Slice 95 of 155
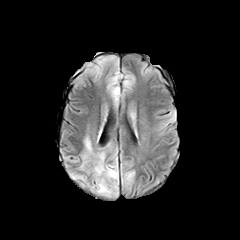
FLAIR MRI.
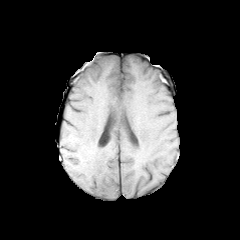
T1-weighted MR.
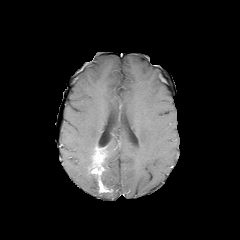
Post-contrast T1-weighted MR image of the same slice.
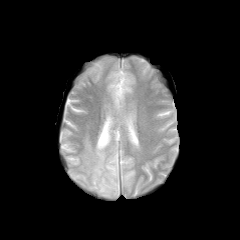
Same slice, T2-weighted magnetic resonance.
enhancing_tumor:
  - box(92, 152, 109, 192)
edema:
  - box(80, 138, 96, 191)
  - box(100, 148, 118, 197)
  - box(71, 172, 86, 182)
non-enhancing_tumor_core:
  - box(92, 172, 109, 193)